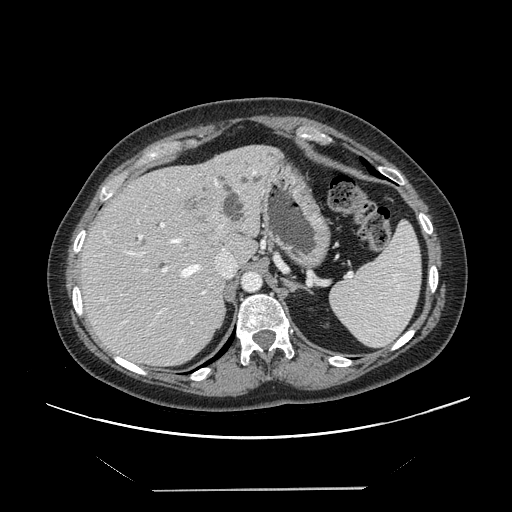 CT image

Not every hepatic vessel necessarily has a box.
11 hepatic vessel regions appear at rect(160, 222, 164, 227); rect(157, 309, 166, 316); rect(139, 235, 141, 238); rect(215, 248, 236, 278); rect(126, 251, 143, 255); rect(162, 268, 167, 272); rect(144, 269, 145, 270); rect(101, 298, 107, 300); rect(180, 263, 200, 277); rect(213, 179, 218, 186); rect(169, 238, 182, 244). The liver tumor appears at rect(183, 188, 216, 230).